FLAIR MRI.
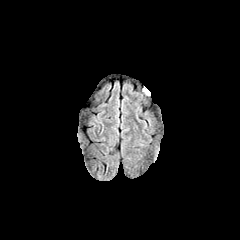
T1-weighted magnetic resonance.
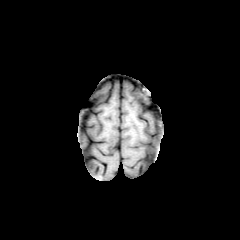
Post-contrast T1-weighted MR image.
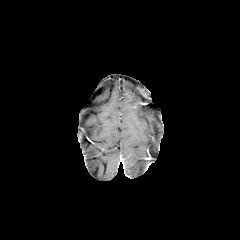
T2-weighted MRI.
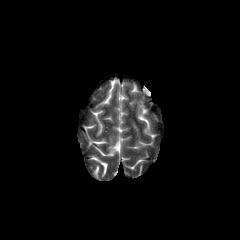
240x240. Head.
Non-enhancing tumor core — left=140, top=91, right=150, bottom=102.